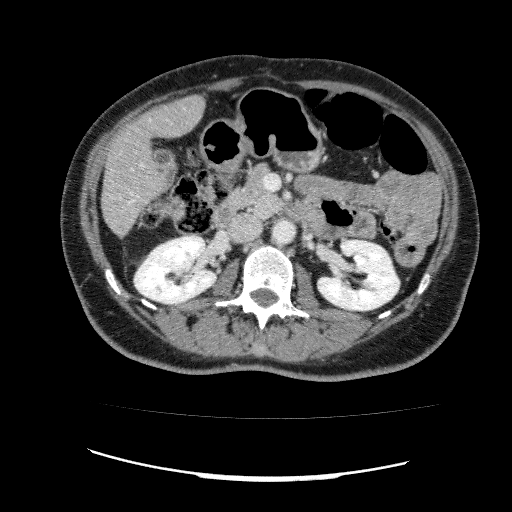 Abdomen. CT.

2 kidney regions are bounded by 134:236:215:303, 318:240:399:310. The liver is located at 100:94:205:237.